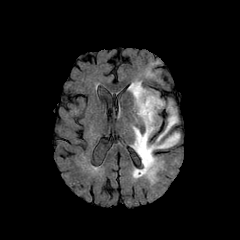
FLAIR MRI.
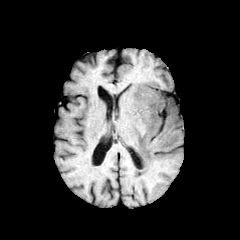
Same slice, T1-weighted MRI.
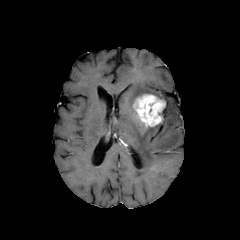
Post-contrast T1-weighted MRI.
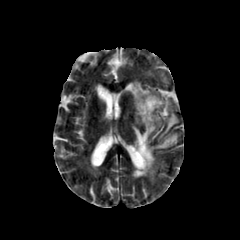
T2-weighted MR.
Brain. Image size 240x240.
2 edema regions are bounded by rect(128, 81, 153, 100); rect(130, 100, 179, 179). The enhancing tumor is located at rect(133, 93, 165, 128).